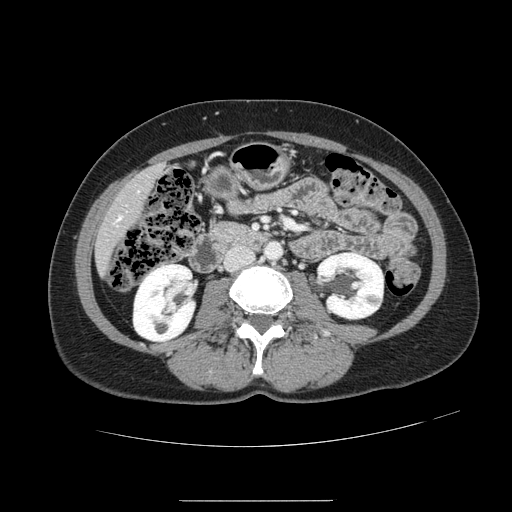

CT scan slice. 512x512 px.

Pancreas at <box>208,220,267,256</box>.